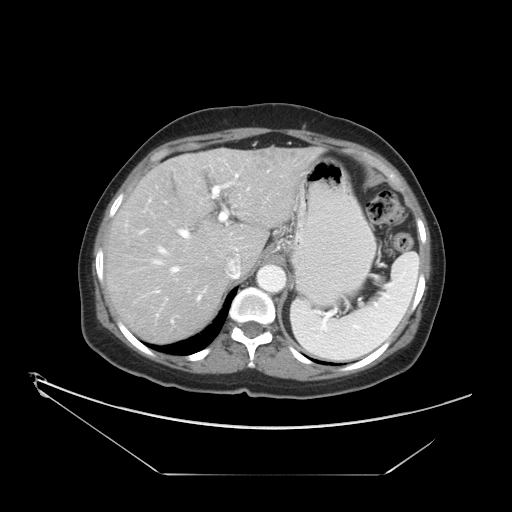
Abdomen | CT slice

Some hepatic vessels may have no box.
The liver tumor appears at box=[252, 150, 294, 167]. 12 hepatic vessel regions are bounded by box=[159, 247, 165, 252]; box=[155, 290, 158, 292]; box=[212, 186, 220, 197]; box=[235, 174, 237, 176]; box=[197, 296, 200, 299]; box=[223, 184, 227, 186]; box=[219, 211, 227, 220]; box=[154, 260, 159, 263]; box=[171, 319, 173, 322]; box=[179, 230, 188, 237]; box=[235, 248, 237, 250]; box=[172, 267, 178, 271].